CT image, Abdomen

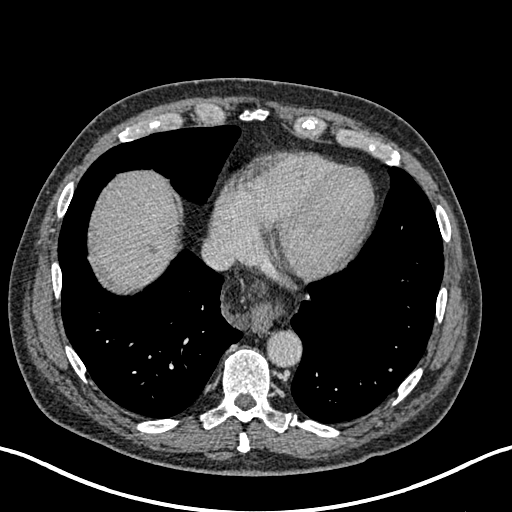

Hepatic lesion: bounding box <bbox>148, 244, 157, 254</bbox>.
Liver: bounding box <bbox>89, 171, 178, 290</bbox>.